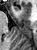
Magnetic resonance. The anterior hippocampus appears at (14,6,19,10).